Slice 68 of 155 | Brain
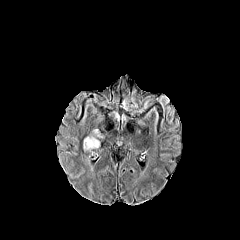
FLAIR MR.
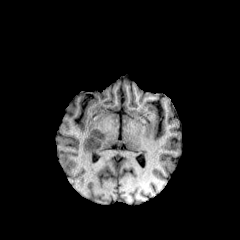
T1-weighted magnetic resonance.
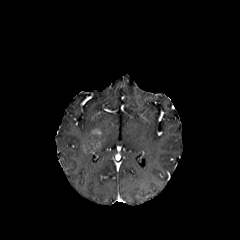
Post-contrast T1-weighted MR image.
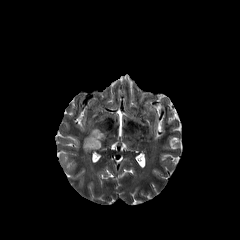
T2-weighted MRI.
Findings:
* non-enhancing tumor core: rect(86, 133, 104, 149)
* enhancing tumor: rect(82, 138, 89, 153); rect(89, 139, 101, 153); rect(88, 128, 100, 136)